Image size 512x512 | CT scan slice
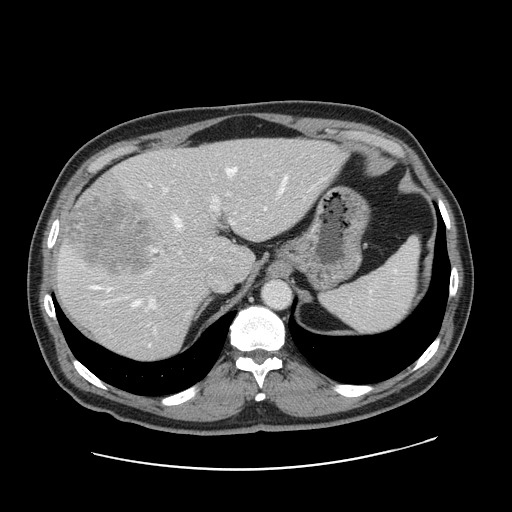

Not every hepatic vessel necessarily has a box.
<segmentation>
  <liver_tumor>region(66, 195, 157, 272)</liver_tumor>
  <hepatic_vessel>region(314, 183, 317, 185); region(149, 184, 150, 185); region(226, 166, 236, 175); region(163, 186, 168, 193); region(318, 171, 332, 182); region(264, 206, 266, 208); region(154, 327, 155, 332); region(173, 216, 181, 226); region(308, 186, 313, 191); region(278, 176, 287, 193); region(145, 298, 155, 310); region(210, 197, 225, 210); region(229, 219, 235, 228)</hepatic_vessel>
</segmentation>